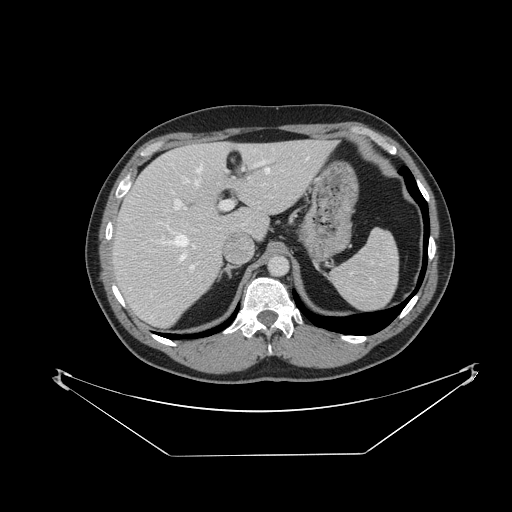
512x512 px, Computed tomography
spleen: <bbox>332, 230, 398, 311</bbox>